Slice 68 of 466, CT, 512x512

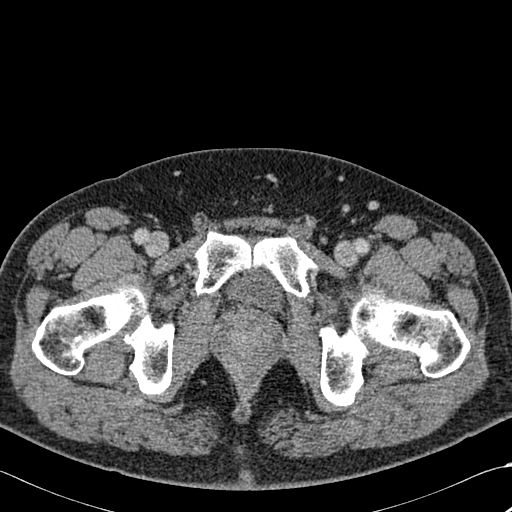
Bone: bounding box region(32, 286, 173, 394); region(320, 295, 469, 405); region(195, 232, 316, 296).